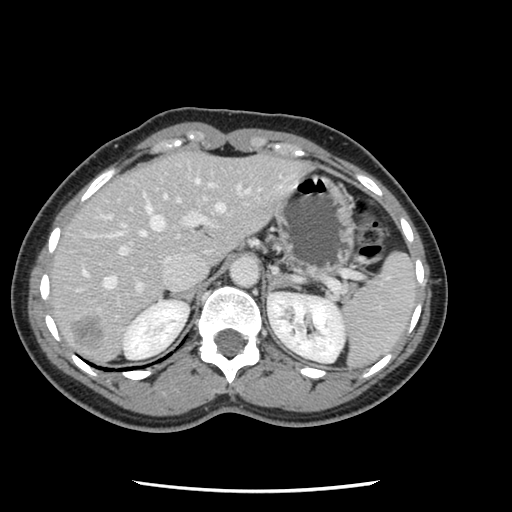

512x512; Abdomen; CT slice

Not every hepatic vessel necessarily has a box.
• hepatic vessel: bbox(215, 203, 223, 211); bbox(238, 185, 248, 193); bbox(82, 271, 86, 274); bbox(103, 276, 115, 287); bbox(146, 203, 163, 230); bbox(136, 282, 141, 289); bbox(104, 214, 110, 217); bbox(120, 247, 126, 253); bbox(208, 183, 213, 186); bbox(163, 194, 165, 197); bbox(117, 224, 124, 233); bbox(139, 231, 144, 234); bbox(195, 179, 198, 182); bbox(184, 212, 206, 224); bbox(177, 198, 178, 200)
• liver tumor: bbox(71, 316, 104, 346)